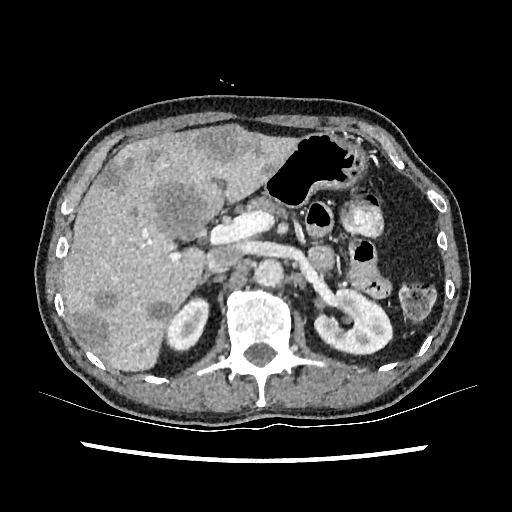 CT slice

Findings:
* liver: 64, 128, 297, 370
* hepatic lesion: 185, 126, 261, 165; 145, 147, 160, 164; 146, 301, 173, 320; 72, 313, 110, 353; 129, 207, 138, 217; 94, 290, 117, 310; 96, 157, 134, 190; 261, 163, 278, 176; 153, 181, 207, 240
* kidney: 168, 300, 207, 349; 315, 286, 394, 358